FLAIR MRI.
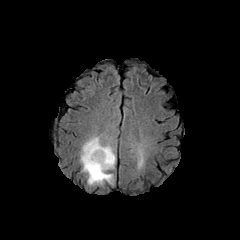
T1-weighted MR image.
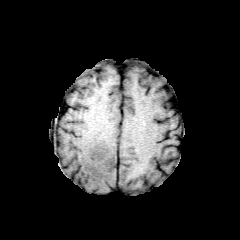
Post-contrast T1-weighted MR image.
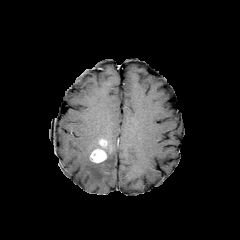
T2-weighted MRI.
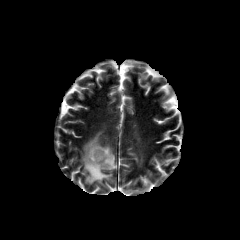
Brain
The enhancing tumor is located at bbox(89, 139, 113, 162). 2 edema regions appear at bbox(79, 132, 116, 186); bbox(128, 145, 143, 167).